Image width 240 mm
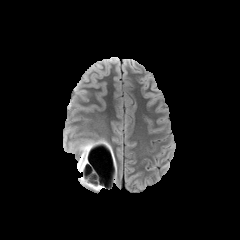
FLAIR magnetic resonance.
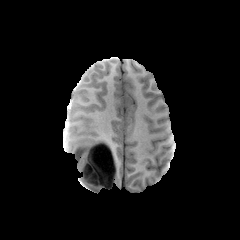
T1-weighted MRI of the same slice.
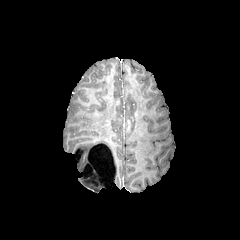
Post-contrast T1-weighted MR image.
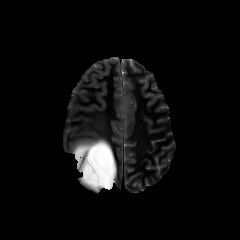
T2-weighted MRI.
Non-enhancing tumor core: box(74, 144, 108, 187).
Edema: box(76, 139, 104, 147); box(80, 178, 103, 191); box(77, 154, 85, 170).